CT scan slice

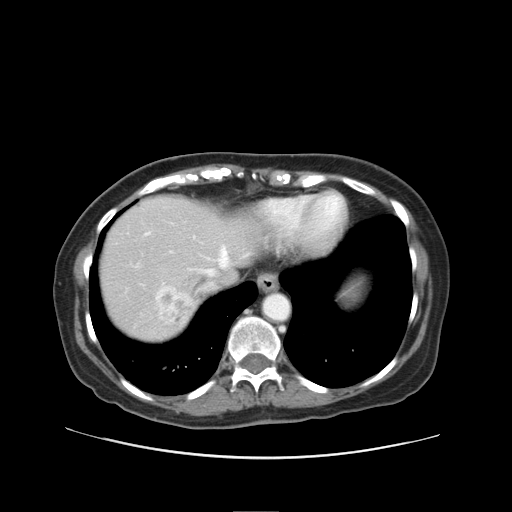
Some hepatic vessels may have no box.
Liver tumor = <box>157,287,194,326</box>.
Hepatic vessel = <box>202,280,214,289</box>, <box>136,264,139,266</box>, <box>196,247,232,278</box>.